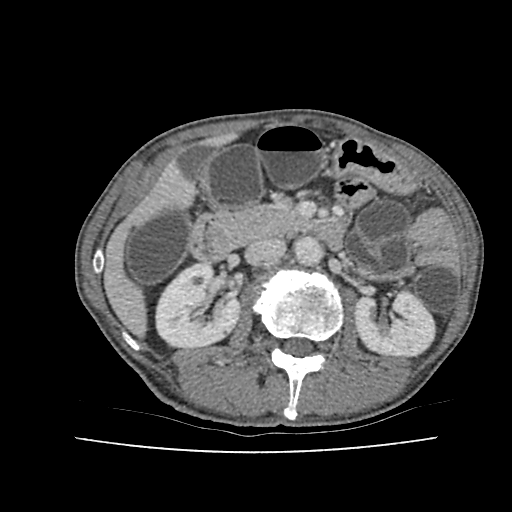

Abdomen, CT slice, Image size 512x512
kidney: (x1=356, y1=292, x2=433, y2=355), (x1=156, y1=264, x2=238, y2=347) | liver: (x1=104, y1=167, x2=187, y2=327)